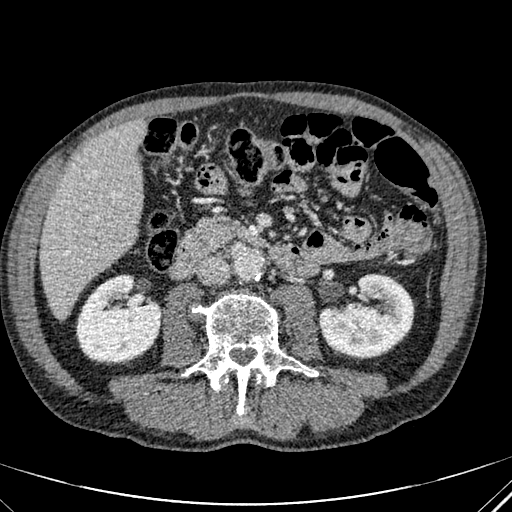

CT slice
Liver at (left=40, top=119, right=144, bottom=318).
Kidney at (left=77, top=276, right=160, bottom=361), (left=320, top=275, right=412, bottom=356).